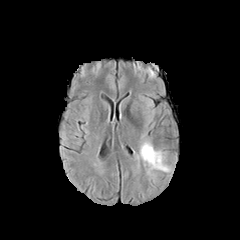
FLAIR MR.
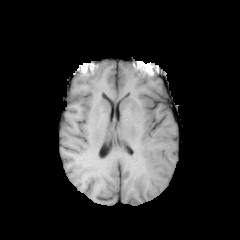
T1-weighted MRI.
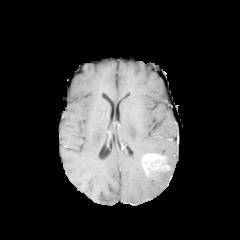
Post-contrast T1-weighted MR.
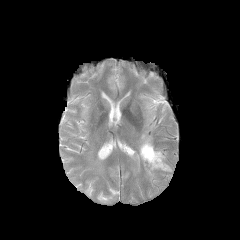
T2-weighted MR of the same slice.
Brain
edema: (left=131, top=132, right=166, bottom=169) | enhancing tumor: (left=141, top=150, right=170, bottom=173)